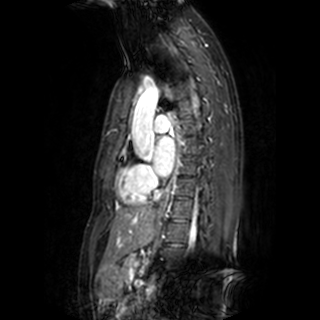

MRI slice | Cardiac
left atrium: 154 136 175 176